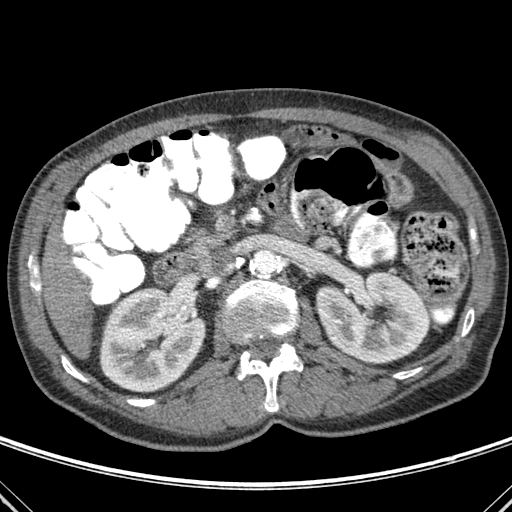
Computed tomography.

liver:
  - (x1=43, y1=225, x2=94, y2=358)
kidney:
  - (x1=101, y1=289, x2=204, y2=391)
  - (x1=317, y1=273, x2=428, y2=362)
bone:
  - (x1=28, y1=256, x2=40, y2=290)
  - (x1=127, y1=399, x2=155, y2=406)
  - (x1=238, y1=343, x2=302, y2=411)
  - (x1=247, y1=208, x2=260, y2=221)
  - (x1=393, y1=367, x2=421, y2=379)
  - (x1=62, y1=356, x2=87, y2=381)
  - (x1=224, y1=275, x2=297, y2=343)
  - (x1=462, y1=308, x2=473, y2=336)